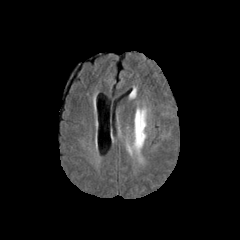
FLAIR MRI.
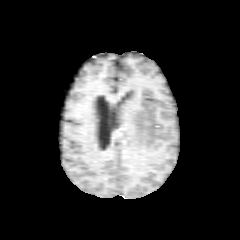
T1-weighted magnetic resonance.
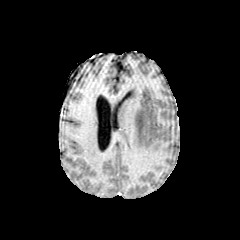
Same slice, post-contrast T1-weighted MR.
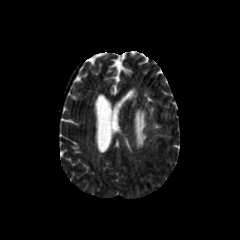
Same slice, T2-weighted magnetic resonance.
Head
Edema: bounding box [134, 108, 146, 149].